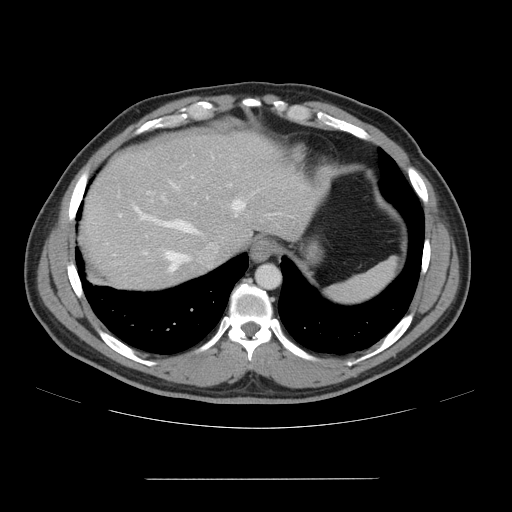
CT slice

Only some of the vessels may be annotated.
Hepatic vessel at box(228, 184, 230, 186); box(135, 207, 195, 231); box(119, 214, 120, 215); box(143, 252, 146, 253); box(162, 197, 165, 200); box(148, 192, 150, 193); box(270, 214, 273, 214); box(171, 182, 175, 186); box(165, 252, 189, 271); box(233, 199, 243, 215).